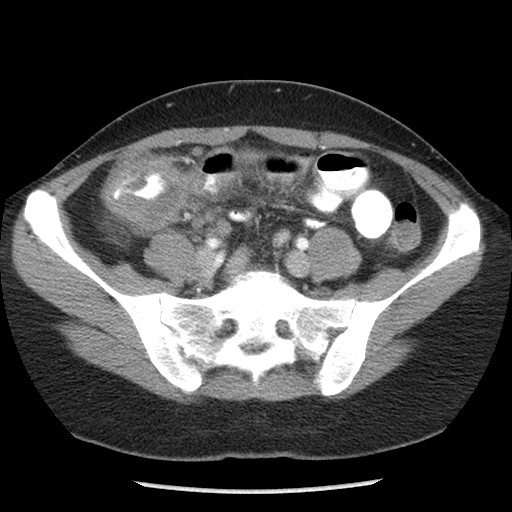 Computed tomography | 512x512
Colon tumor: x1=102, y1=150, x2=193, y2=232.